Image size 32x47 | MR | Field of view 32 mm wide, 1.00 mm slice spacing 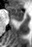

posterior hippocampus: {"x1": 14, "y1": 19, "x2": 22, "y2": 21} | anterior hippocampus: {"x1": 7, "y1": 6, "x2": 23, "y2": 18}